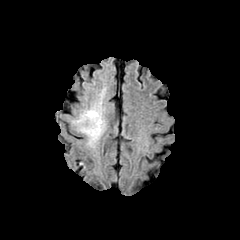
FLAIR MR.
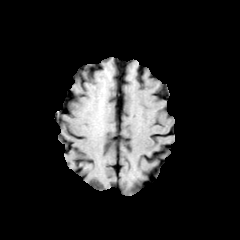
Same slice, T1-weighted MR image.
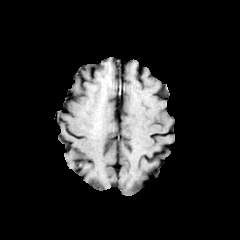
Post-contrast T1-weighted MR.
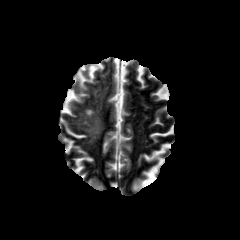
T2-weighted magnetic resonance of the same slice.
Brain
Edema = 77,105,102,142.